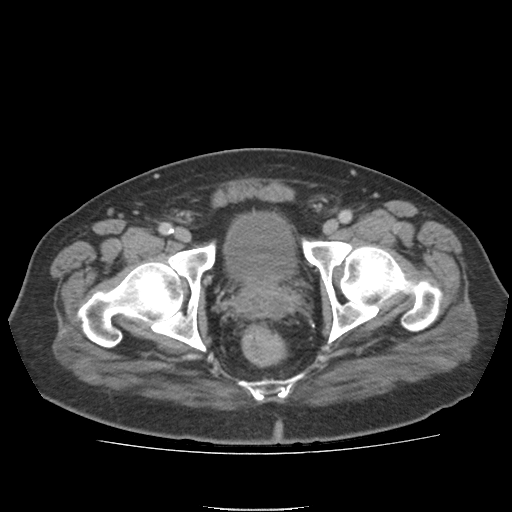

CT slice
Urinary bladder — x1=226 y1=216 x2=297 y2=287.